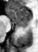
MR image
The anterior hippocampus is located at 7:8:31:23. The posterior hippocampus lies within 16:24:27:27.